CT. Abdomen. 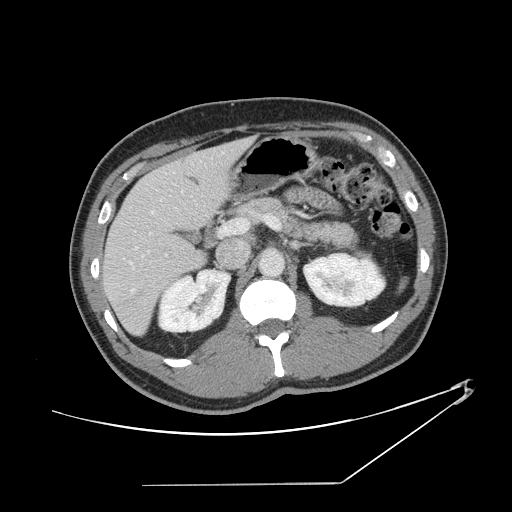 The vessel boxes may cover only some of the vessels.
hepatic vessel: (x1=131, y1=289, x2=134, y2=291), (x1=165, y1=254, x2=167, y2=255), (x1=174, y1=184, x2=176, y2=185), (x1=152, y1=211, x2=153, y2=212), (x1=160, y1=198, x2=162, y2=200), (x1=135, y1=247, x2=137, y2=248), (x1=221, y1=152, x2=222, y2=154), (x1=142, y1=254, x2=143, y2=256), (x1=130, y1=262, x2=134, y2=268)